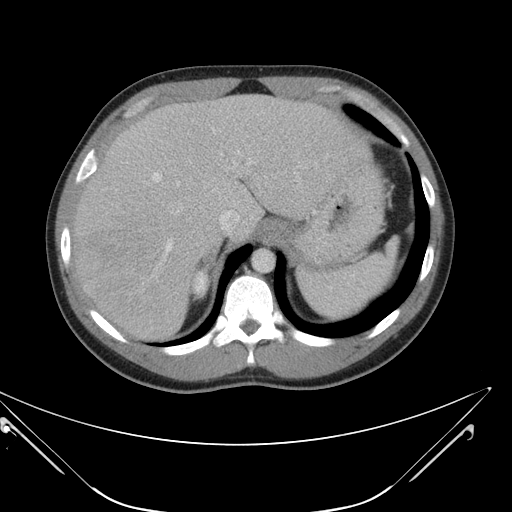 CT slice

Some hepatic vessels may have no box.
Annotated regions:
- hepatic vessel: 219,210,239,233; 172,211,177,213; 163,255,164,259; 166,239,171,252; 237,151,239,153; 177,182,179,185; 296,173,297,175; 247,162,250,164; 152,173,160,181
- liver tumor: 80,230,143,266